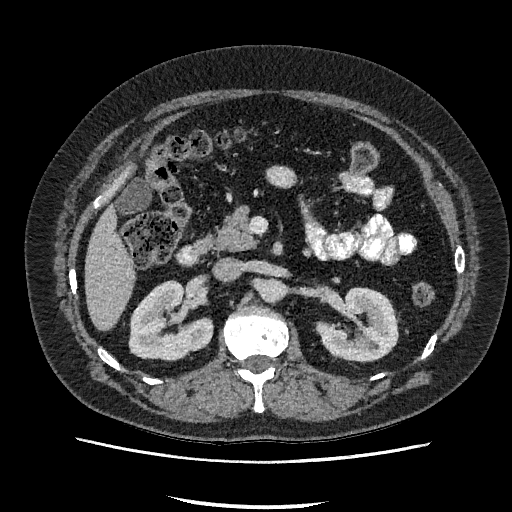 CT scan slice
{"kidney": ["bbox(130, 282, 211, 359)", "bbox(319, 288, 397, 360)"], "liver": ["bbox(84, 205, 135, 330)"]}